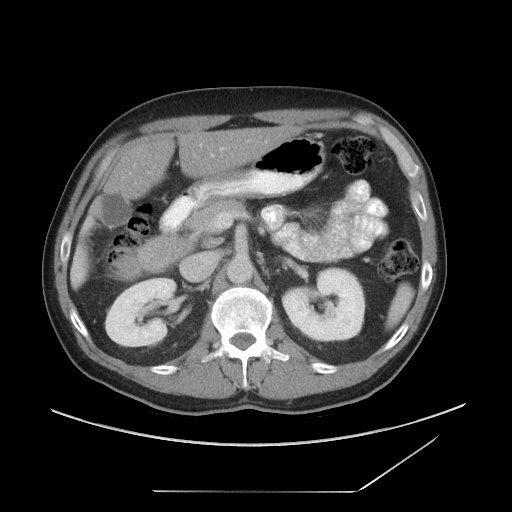

Liver, CT
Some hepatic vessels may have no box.
<segmentation>
  <liver_tumor>120 257 139 276</liver_tumor>
</segmentation>